Slice index 38 | CT slice | 512x512 | Liver

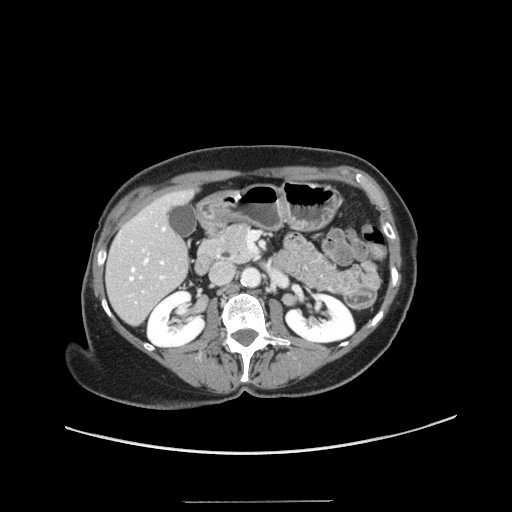 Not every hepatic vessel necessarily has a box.
Segmented structures:
* hepatic vessel: left=130, top=276, right=133, bottom=279; left=161, top=261, right=163, bottom=263; left=163, top=227, right=165, bottom=229; left=161, top=276, right=163, bottom=277; left=143, top=248, right=144, bottom=250; left=145, top=258, right=147, bottom=262; left=132, top=268, right=134, bottom=270